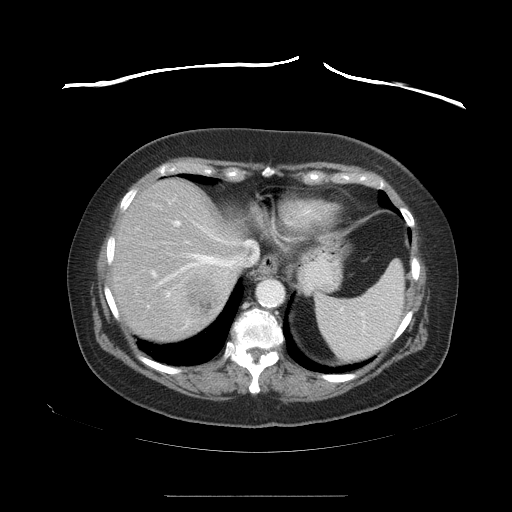
CT
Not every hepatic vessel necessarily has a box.
Segmented structures:
- hepatic vessel: 185:241:188:243, 165:291:169:296, 151:271:155:276, 155:226:258:286, 173:221:179:226
- liver tumor: 180:271:219:317